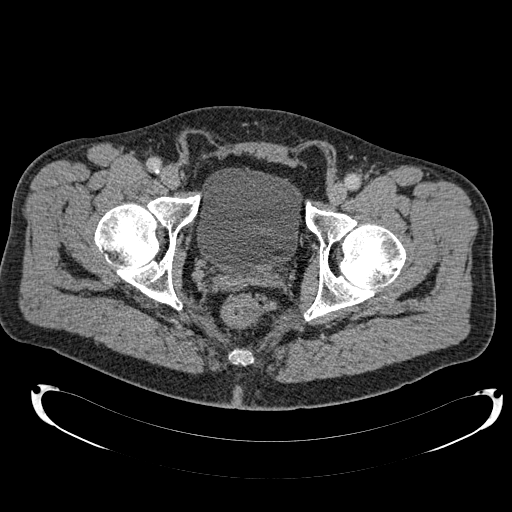
Lower abdomen. CT. Image size 512x512.
The urinary bladder is bounded by {"x1": 197, "y1": 168, "x2": 301, "y2": 275}.